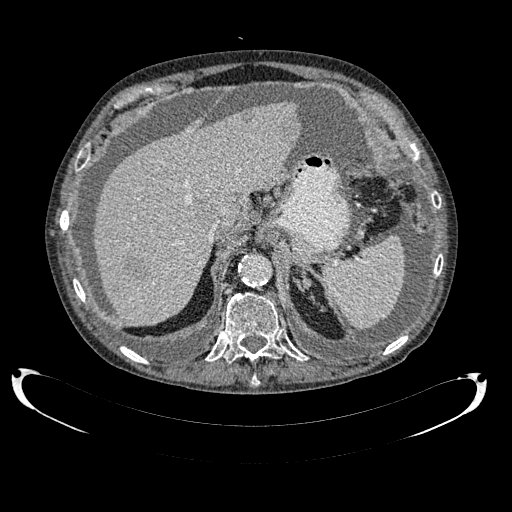

CT scan slice. 512x512 px. Focal liver lesion — left=284, top=122, right=296, bottom=139; left=196, top=201, right=211, bottom=221; left=125, top=255, right=146, bottom=277.
Liver — left=94, top=101, right=300, bottom=324.